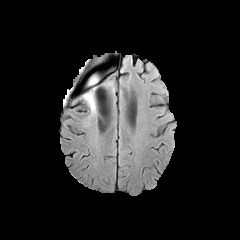
FLAIR MR image.
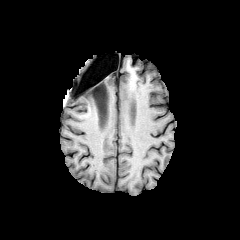
T1-weighted magnetic resonance.
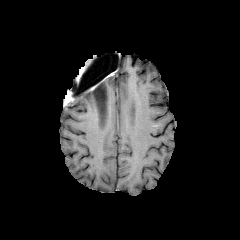
Post-contrast T1-weighted MR image.
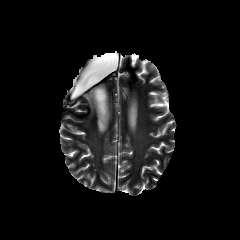
Same slice, T2-weighted magnetic resonance.
Image size 240x240
edema: 82, 82, 101, 114; 84, 76, 98, 91